CT image, Slice 34 of 92

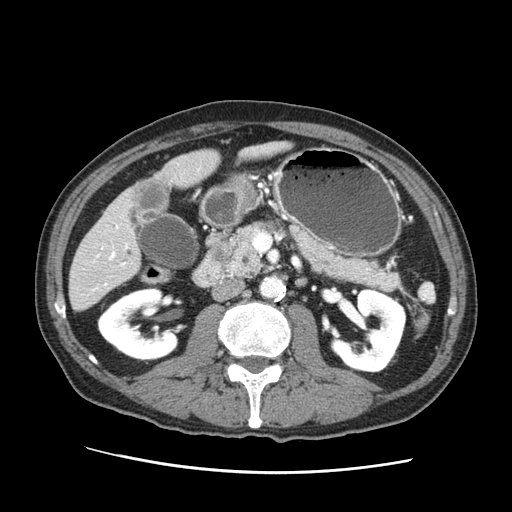 {"pancreas": ["[220,222,398,291]"], "pancreatic_tumor": ["[209,244,233,262]"]}